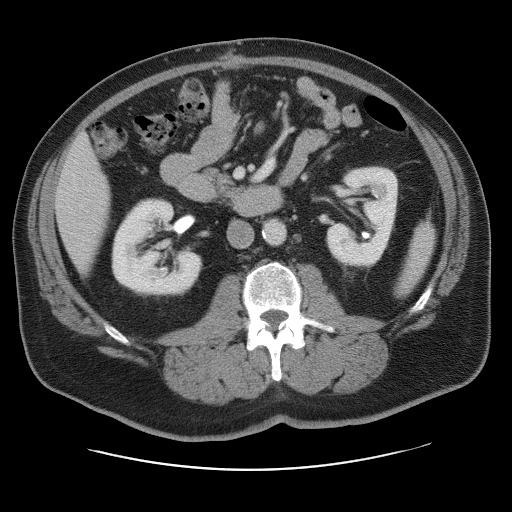

CT slice, 512x512 px

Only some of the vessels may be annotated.
hepatic_vessel:
  - (left=236, top=171, right=241, bottom=176)